FLAIR magnetic resonance.
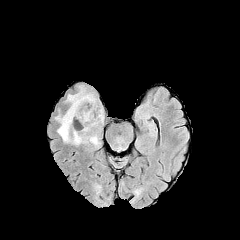
T1-weighted MR.
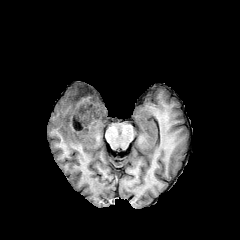
Post-contrast T1-weighted MR.
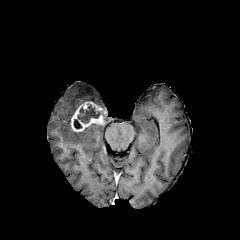
T2-weighted MR.
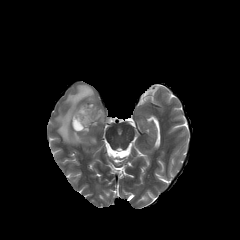
2 non-enhancing tumor core regions are located at x1=78 y1=103 x2=101 y2=123, x1=73 y1=119 x2=82 y2=129. The enhancing tumor is at x1=71 y1=102 x2=104 y2=131. 2 edema regions appear at x1=55 y1=85 x2=95 y2=144, x1=89 y1=134 x2=99 y2=146.